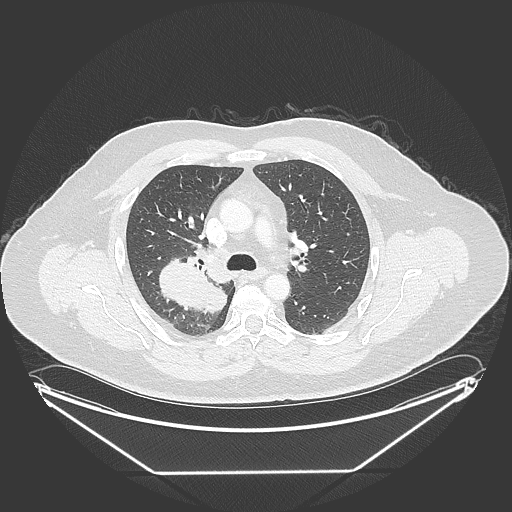 CT, Lung

Findings:
* lung tumor: x1=160 y1=249 x2=232 y2=311